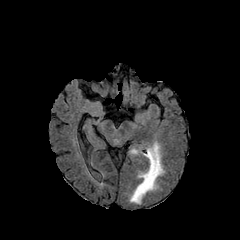
FLAIR MR image.
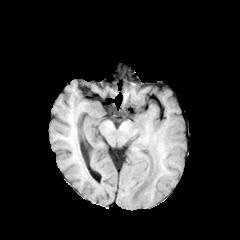
T1-weighted MRI of the same slice.
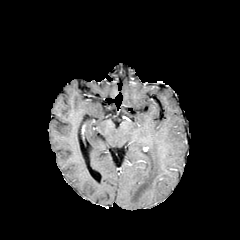
Same slice, post-contrast T1-weighted MR.
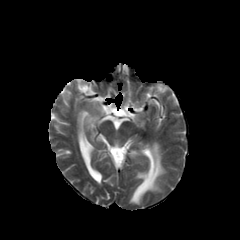
T2-weighted MR image.
Edema at [130,142,164,204].